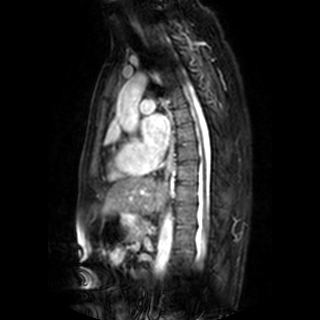
Magnetic resonance, Image size 320x320, Heart
The left atrium appears at region(143, 114, 170, 152).